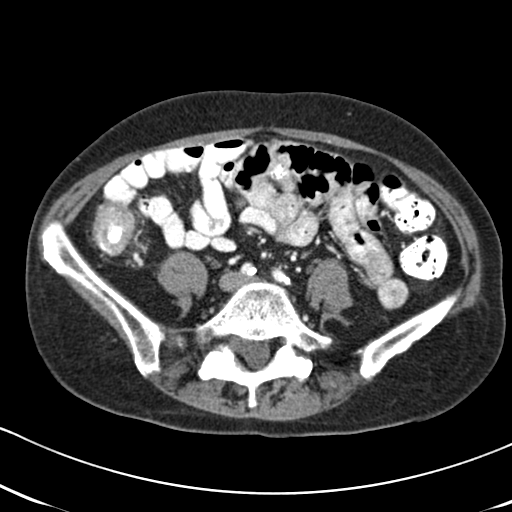

CT
{
  "colon_tumor": [
    "left=94, top=207, right=133, bottom=255"
  ]
}